FLAIR MRI.
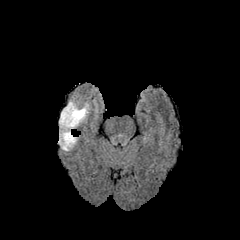
T1-weighted MR.
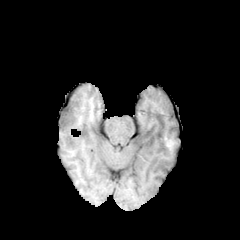
Post-contrast T1-weighted MR image.
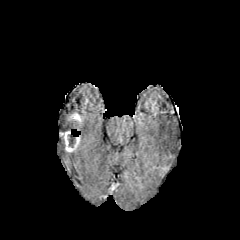
T2-weighted MR image.
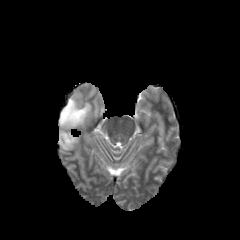
240x240 px
{"edema": ["box=[58, 133, 66, 150]", "box=[69, 98, 92, 122]", "box=[59, 107, 80, 132]"], "non-enhancing_tumor_core": ["box=[61, 101, 80, 124]", "box=[67, 134, 76, 148]"], "enhancing_tumor": ["box=[60, 131, 79, 152]", "box=[67, 113, 83, 122]"]}